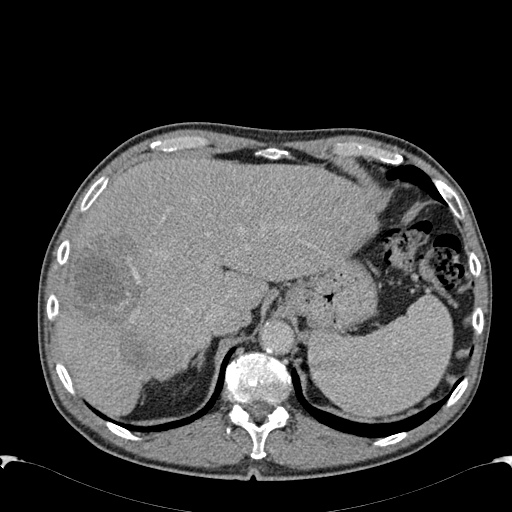
CT slice. Abdomen.

Segmented structures:
- liver: left=58, top=158, right=377, bottom=414
- liver lesion: left=65, top=235, right=158, bottom=370